Brain | Slice 110 of 155
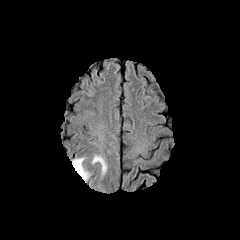
FLAIR MRI.
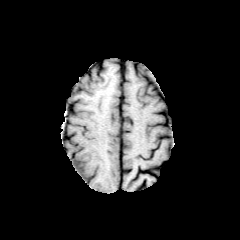
T1-weighted magnetic resonance.
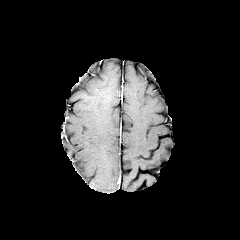
Post-contrast T1-weighted MRI.
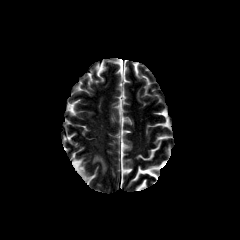
T2-weighted MRI.
edema:
  - 92:155:106:174
  - 72:157:89:180